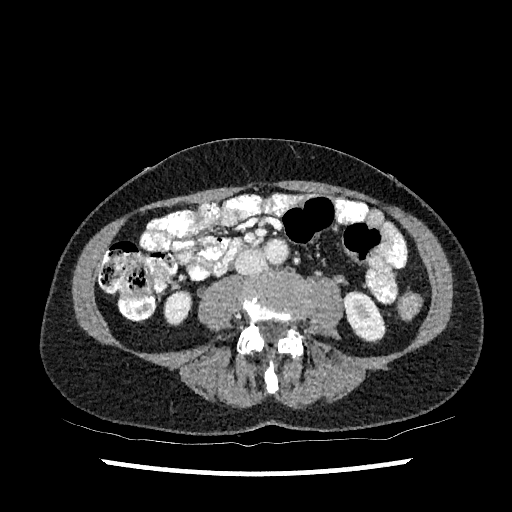

Abdomen, CT

Kidney: bounding box [344,293,384,340], [165,293,189,322].